CT slice. Slice index 224. 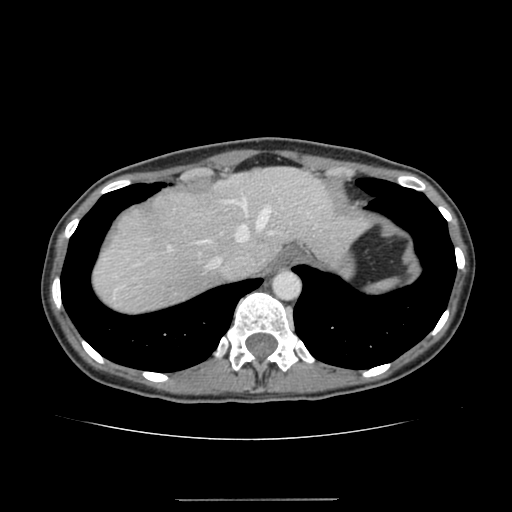 Annotated regions:
• liver: bbox=[93, 167, 366, 314]